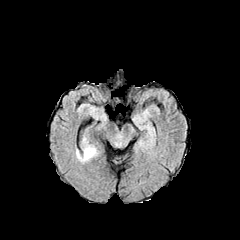
FLAIR MR.
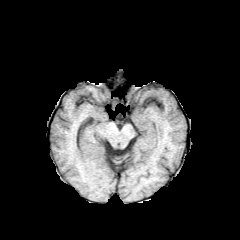
T1-weighted magnetic resonance of the same slice.
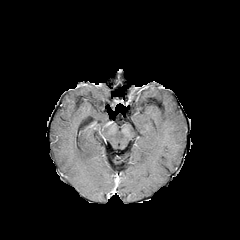
Post-contrast T1-weighted MRI.
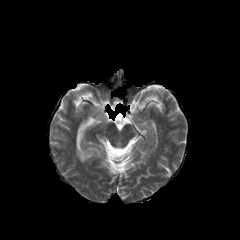
T2-weighted MR image of the same slice.
Head | 240x240
- edema: [x1=76, y1=146, x2=99, y2=162]